512x512 px, Field of view 487 mm wide, 3.75 mm slice spacing, CT slice, Liver 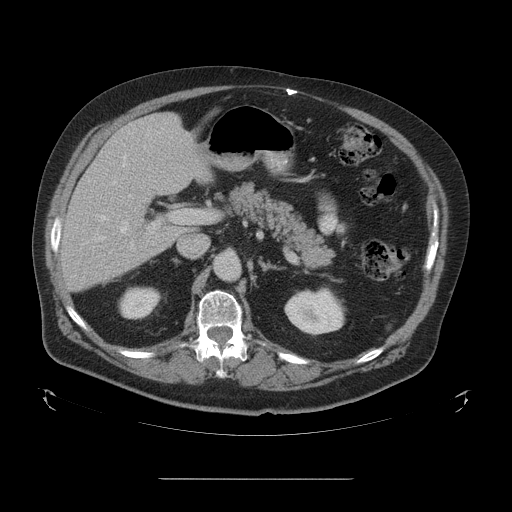
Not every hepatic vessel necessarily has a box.
Findings:
• hepatic vessel: (88, 201, 89, 205), (117, 220, 128, 234), (130, 241, 134, 254), (134, 205, 139, 210), (147, 223, 158, 233), (95, 214, 109, 221), (88, 229, 106, 242), (111, 176, 119, 185), (143, 234, 148, 240), (122, 144, 124, 146), (121, 153, 128, 167), (128, 194, 132, 198), (194, 249, 197, 253), (173, 210, 212, 222)